FLAIR MR.
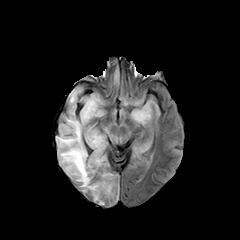
T1-weighted MR.
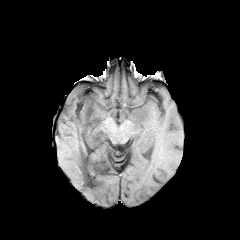
Post-contrast T1-weighted magnetic resonance.
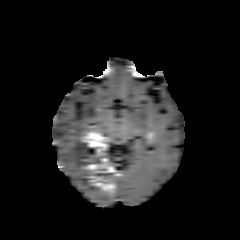
T2-weighted MR.
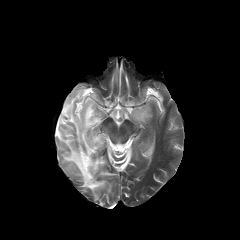
3 edema regions appear at <box>130,106,150,123</box>, <box>56,86,104,204</box>, <box>104,173,118,180</box>. 2 non-enhancing tumor core regions appear at <box>82,123,103,135</box>, <box>82,148,114,191</box>. 3 enhancing tumor regions appear at <box>82,131,107,155</box>, <box>92,178,111,191</box>, <box>94,158,109,171</box>.